512x512 px | CT slice

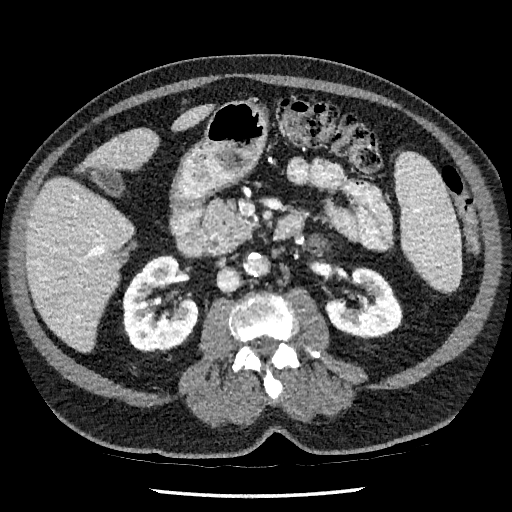 focal_liver_lesion:
  - [112, 251, 122, 260]
kidney:
  - [326, 269, 401, 336]
  - [123, 257, 197, 350]
liver:
  - [174, 106, 210, 129]
  - [82, 128, 157, 168]
  - [26, 177, 133, 350]